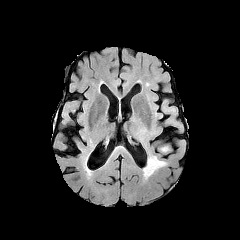
FLAIR magnetic resonance.
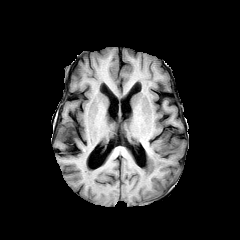
T1-weighted MRI of the same slice.
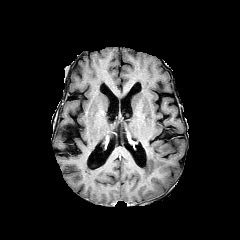
Post-contrast T1-weighted MR.
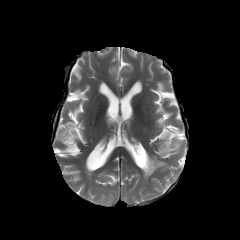
T2-weighted MR.
240x240
The edema is located at left=143, top=154, right=167, bottom=179.